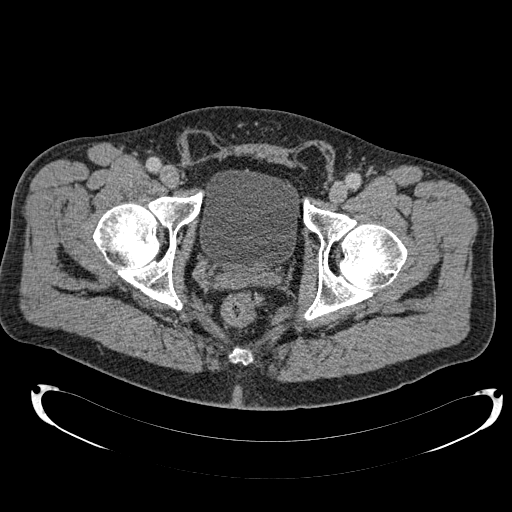
512x512 px. Pelvis. CT.
The urinary bladder appears at region(199, 169, 300, 271).